FLAIR magnetic resonance.
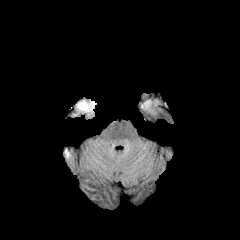
T1-weighted MR.
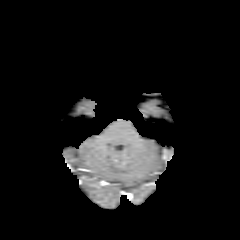
Post-contrast T1-weighted MR.
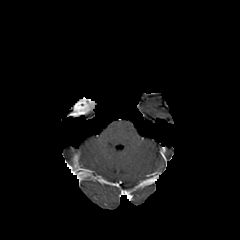
T2-weighted MR.
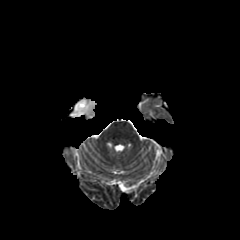
240x240 px.
{
  "enhancing_tumor": [
    "box=[71, 98, 95, 116]"
  ]
}